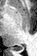

Medial temporal lobe | MR
Posterior hippocampus — 17,47,23,49.